Image size 512x512 | CT scan slice | Field of view 387x387 mm | Slice index 387 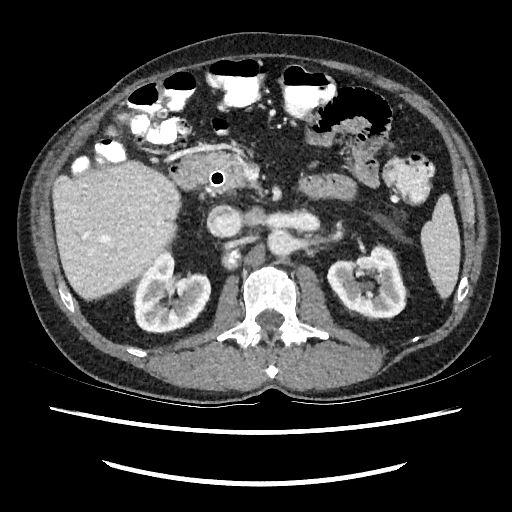

Liver: bbox(54, 162, 179, 298).
Kidney: bbox(135, 253, 210, 331); bbox(328, 248, 404, 316).